Slice index 126; Abdomen; Computed tomography
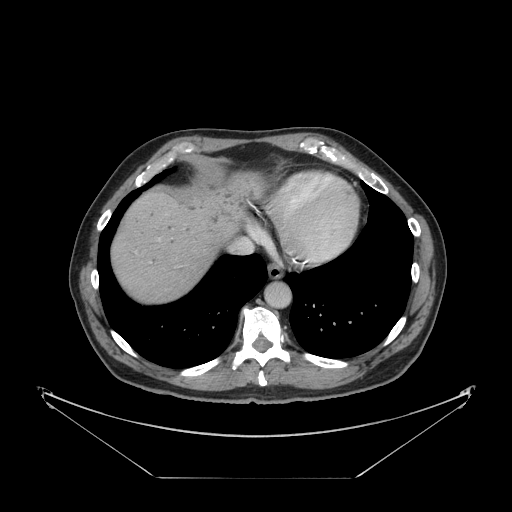
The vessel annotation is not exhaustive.
hepatic_vessel:
  - rect(231, 227, 260, 252)